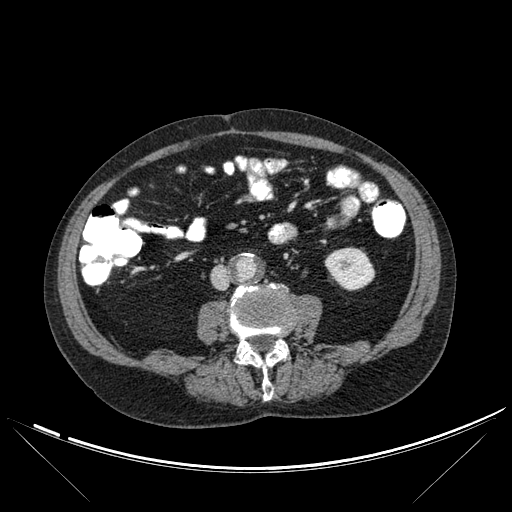
Abdomen, CT scan slice
Bone: (left=230, top=284, right=292, bottom=400).
Kidney: (left=325, top=248, right=374, bottom=290).